512x512; CT image

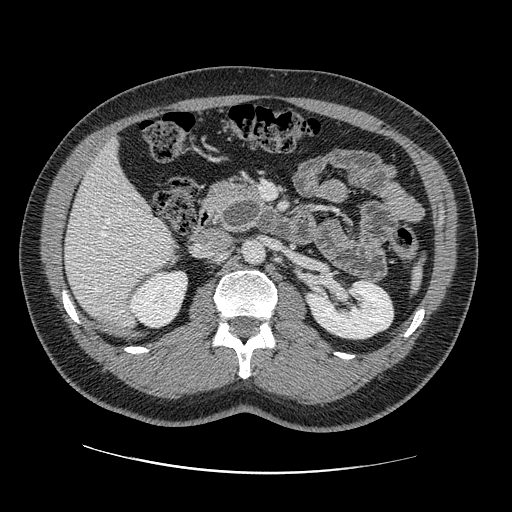

Pancreas = [202, 179, 270, 231].